CT image

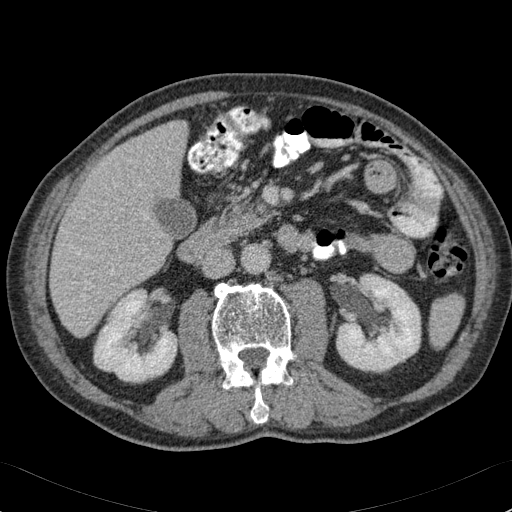 liver: 51 121 187 335 | kidney: 337 274 420 371, 94 290 176 381